FLAIR MRI.
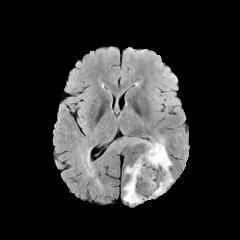
T1-weighted MR.
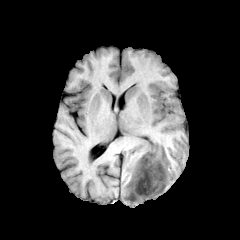
Post-contrast T1-weighted MR image.
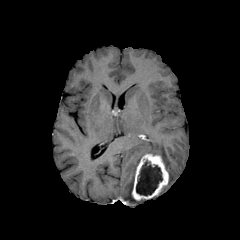
T2-weighted MR.
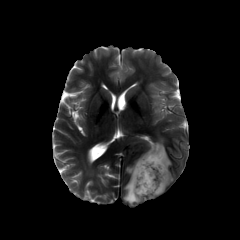
Annotated regions:
* enhancing tumor: {"x1": 132, "y1": 153, "x2": 168, "y2": 200}
* edema: {"x1": 123, "y1": 157, "x2": 143, "y2": 203}, {"x1": 142, "y1": 138, "x2": 173, "y2": 190}
* non-enhancing tumor core: {"x1": 136, "y1": 162, "x2": 162, "y2": 195}